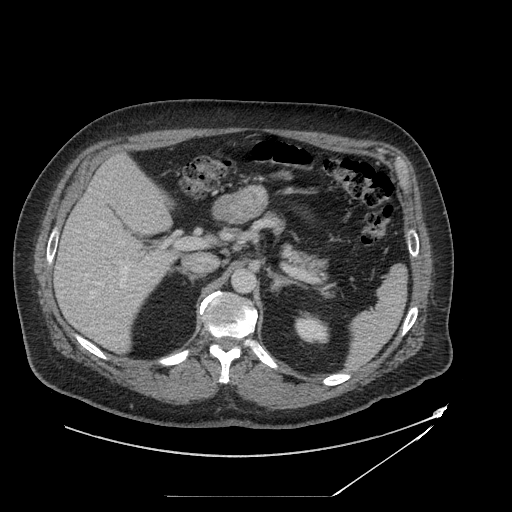

CT scan slice

pancreas: (left=264, top=211, right=338, bottom=298)